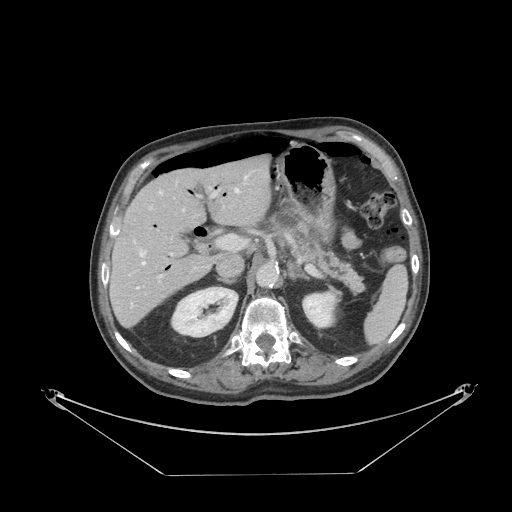

Computed tomography
Pancreas at [271,211,363,293].